CT slice, Liver, Image width 403 mm, Image size 512x512 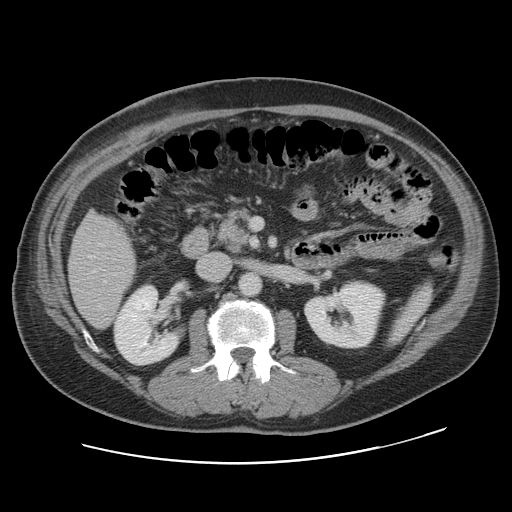 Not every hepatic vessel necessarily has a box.
hepatic vessel: <bbox>113, 273, 115, 275</bbox>, <bbox>103, 280, 106, 283</bbox>, <bbox>98, 304, 102, 309</bbox>